CT scan slice.
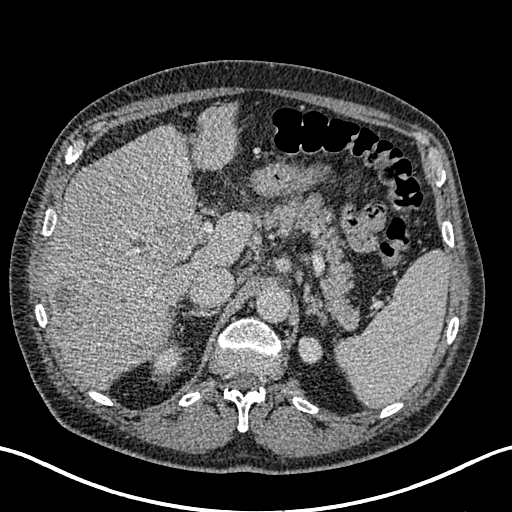

Kidney: {"x1": 300, "y1": 338, "x2": 320, "y2": 362}, {"x1": 156, "y1": 349, "x2": 178, "y2": 370}.
Liver: {"x1": 46, "y1": 105, "x2": 251, "y2": 388}.
Liver lesion: {"x1": 129, "y1": 340, "x2": 150, "y2": 359}, {"x1": 146, "y1": 218, "x2": 193, "y2": 270}, {"x1": 51, "y1": 278, "x2": 88, "y2": 329}.